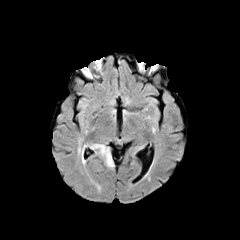
FLAIR MR image.
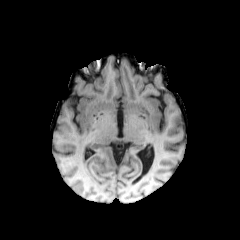
T1-weighted MR.
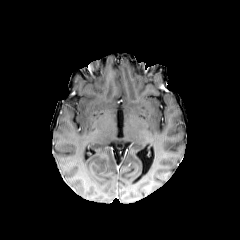
Post-contrast T1-weighted MR image.
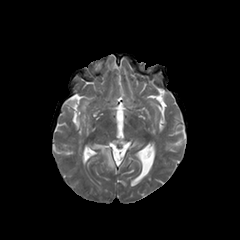
Same slice, T2-weighted MR.
Brain | 240x240 px
2 edema regions are bounded by (left=89, top=144, right=114, bottom=168), (left=78, top=145, right=86, bottom=164).